CT scan slice
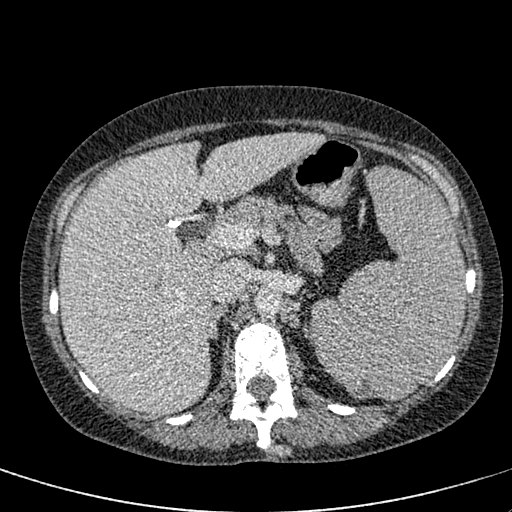
liver: (left=59, top=133, right=323, bottom=414)